Brain, Image width 240 mm, 240x240 px, Slice 59 of 155
FLAIR magnetic resonance.
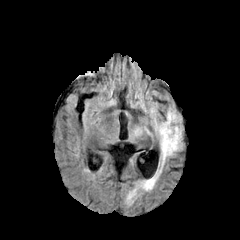
T1-weighted MRI.
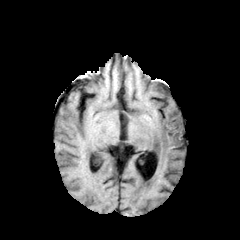
Post-contrast T1-weighted magnetic resonance.
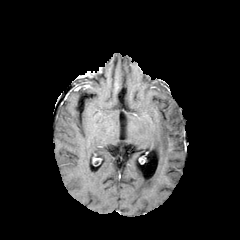
T2-weighted MR image.
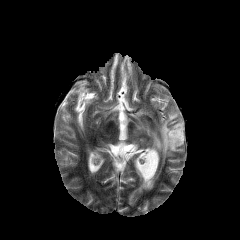
Edema at (left=128, top=107, right=183, bottom=203).